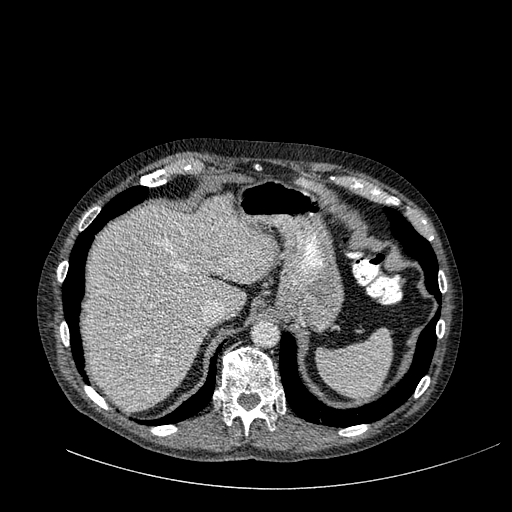 CT scan slice

* liver: [83,195,275,409]